Computed tomography; Slice 191/455; 512x512

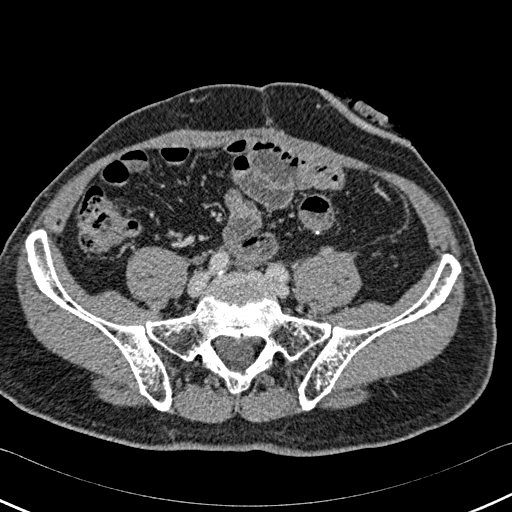 <segmentation>
  <bone>x1=26 y1=230 x2=460 y2=410</bone>
</segmentation>